Slice 58 of 155 | Head
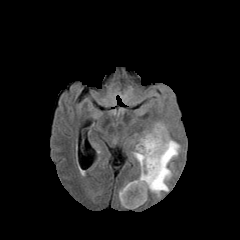
FLAIR MR image.
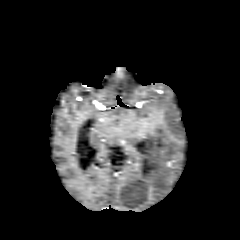
T1-weighted magnetic resonance of the same slice.
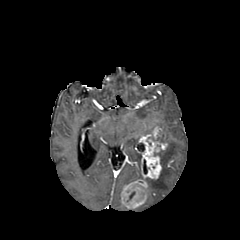
Post-contrast T1-weighted MR of the same slice.
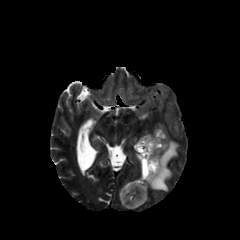
T2-weighted magnetic resonance of the same slice.
Enhancing tumor = x1=120 y1=126 x2=168 y2=208.
Non-enhancing tumor core = x1=143 y1=160 x2=147 y2=174, x1=137 y1=142 x2=144 y2=152.
Edema = x1=148 y1=136 x2=180 y2=196, x1=133 y1=151 x2=141 y2=166.